FLAIR MR image.
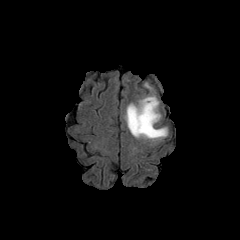
T1-weighted magnetic resonance.
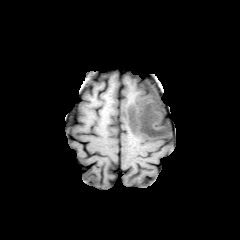
Post-contrast T1-weighted MR image.
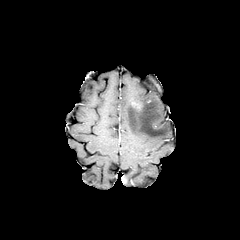
T2-weighted MR.
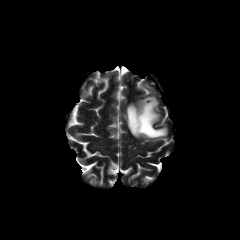
Enhancing tumor — [131,102,142,109].
Edema — [125,96,168,140].